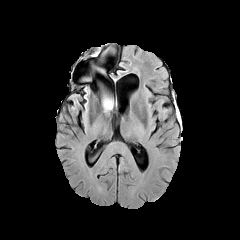
FLAIR MRI.
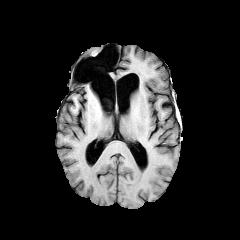
T1-weighted magnetic resonance.
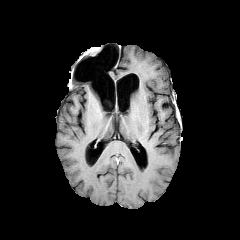
Post-contrast T1-weighted MRI.
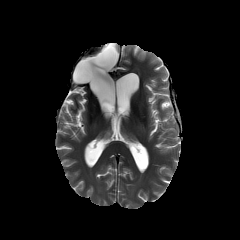
T2-weighted magnetic resonance of the same slice.
Head.
The edema is at (102,90,115,113).